CT. Pelvis. 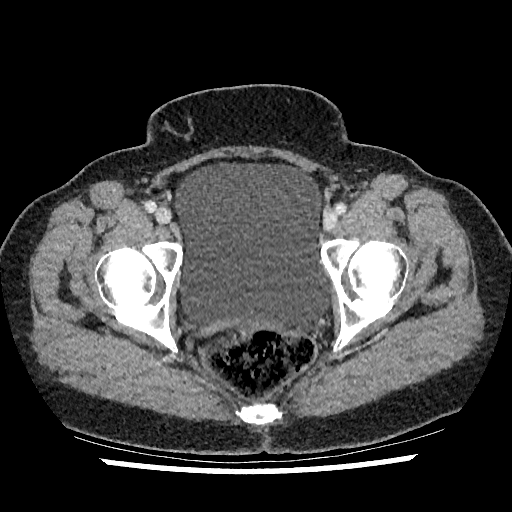 Annotated regions:
- urinary bladder: [175, 162, 332, 332]